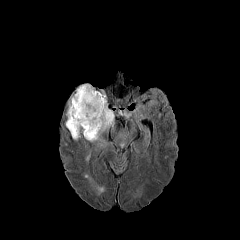
FLAIR MR.
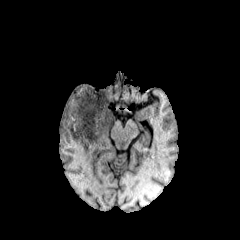
T1-weighted MR.
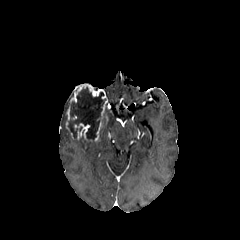
Post-contrast T1-weighted MR image.
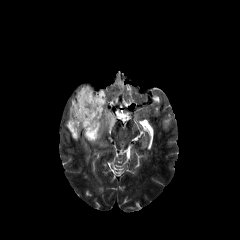
Same slice, T2-weighted MR.
Non-enhancing tumor core at 64, 89, 107, 139.
Edema at 97, 137, 107, 149; 100, 109, 114, 135.
Enhancing tumor at 69, 83, 107, 115; 65, 107, 76, 140; 74, 121, 102, 143.